FLAIR MR.
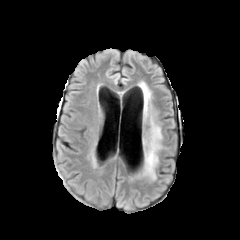
T1-weighted MR image.
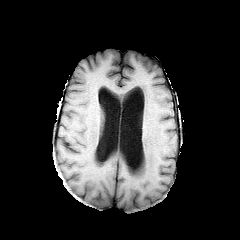
Post-contrast T1-weighted magnetic resonance.
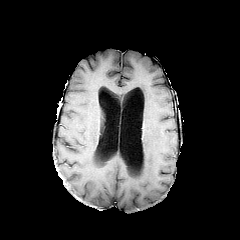
T2-weighted MR.
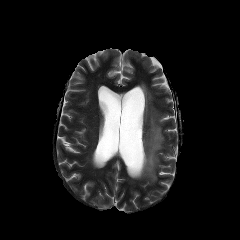
Head.
Edema: bounding box [135,82,162,179].